Image size 512x512, CT scan slice, Slice 390/771
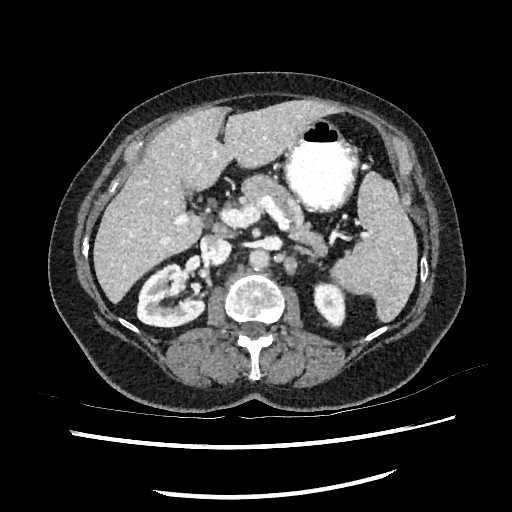 Kidney at <box>138,265,203,326</box>, <box>315,285,343,324</box>.
Hepatic lesion at <box>101,244,109,252</box>.
Liver at <box>95,99,334,302</box>.